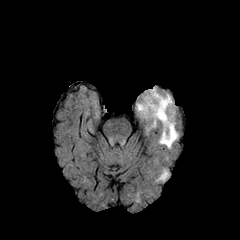
FLAIR MR image.
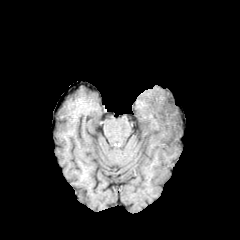
Same slice, T1-weighted MR image.
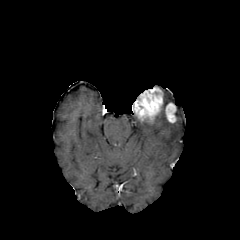
Post-contrast T1-weighted MRI.
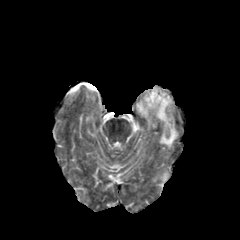
T2-weighted magnetic resonance of the same slice.
Edema — <box>164,93,171,105</box>, <box>152,116,178,149</box>, <box>158,169,167,180</box>.
Enhancing tumor — <box>134,87,163,122</box>, <box>164,102,175,123</box>.